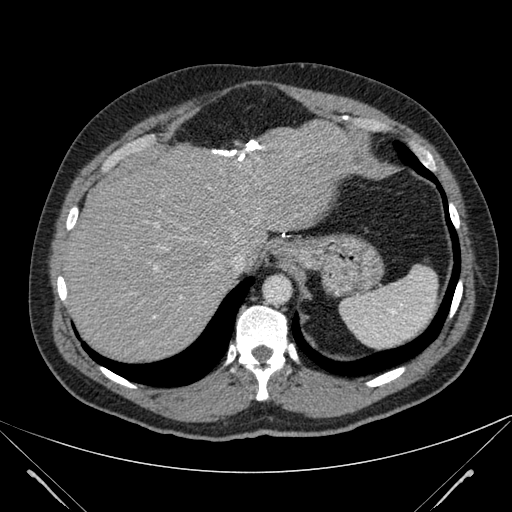 CT scan slice; Image size 512x512
liver:
  - [x1=63, y1=121, x2=375, y2=361]